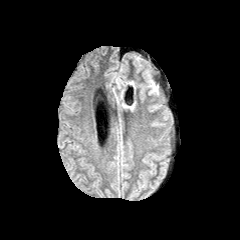
FLAIR MRI.
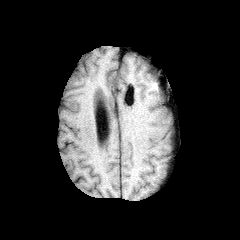
T1-weighted MR.
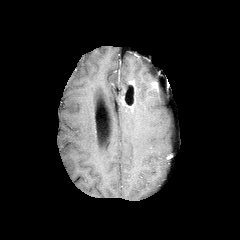
Same slice, post-contrast T1-weighted MR.
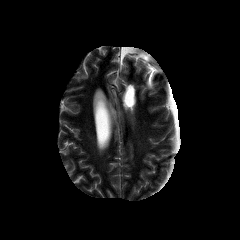
T2-weighted MRI.
240x240. Head.
edema: bbox(142, 70, 151, 89)